Computed tomography 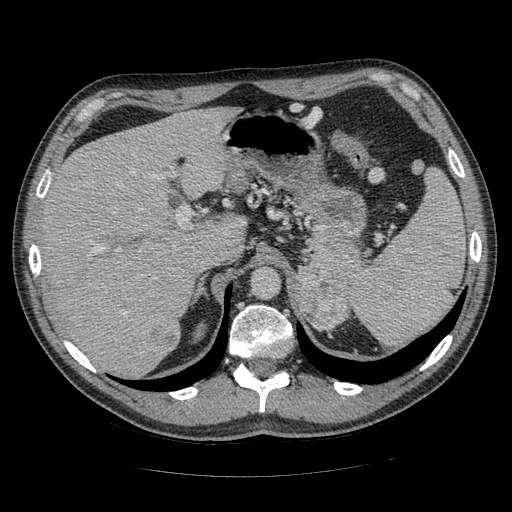
2 pancreas regions appear at left=303, top=230, right=363, bottom=296; left=295, top=274, right=303, bottom=316. The pancreatic tumor appears at left=298, top=263, right=348, bottom=329.